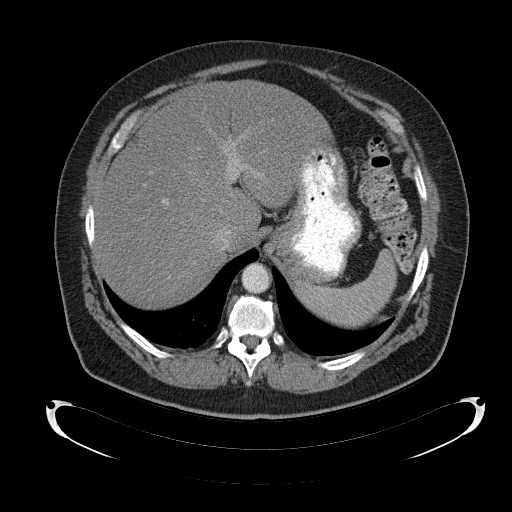
Computed tomography
The spleen lies within box(297, 253, 395, 327).